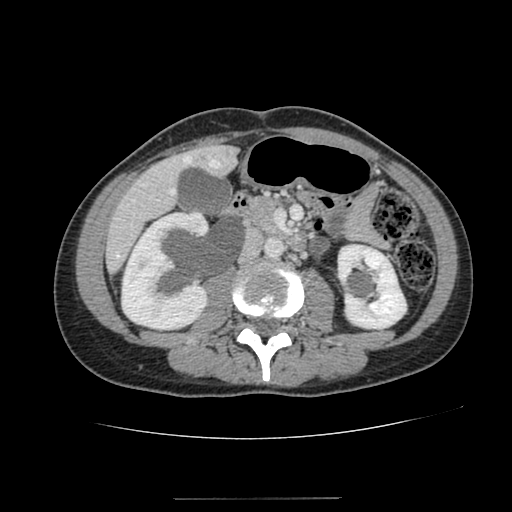
CT image.

liver: box(106, 144, 238, 273) | kidney: box(122, 213, 207, 328); box(338, 245, 406, 328)